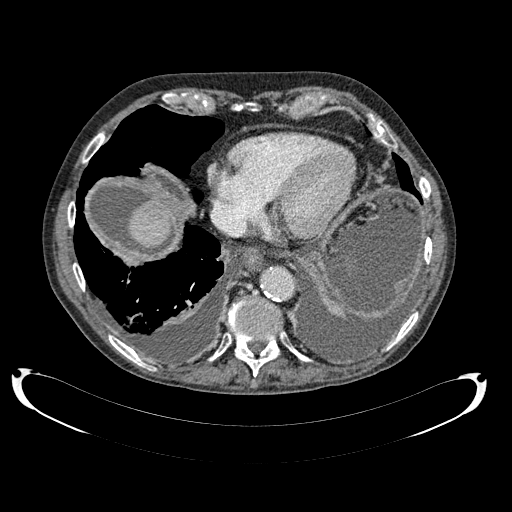
CT. Abdomen.

Liver: bounding box 130, 197, 171, 245.